Liver. Slice 102 of 151. CT slice.
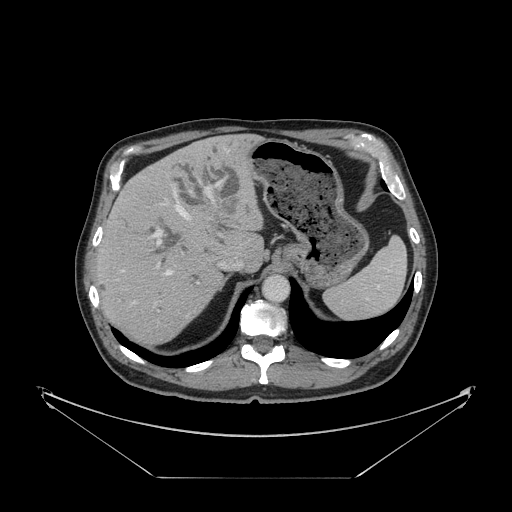 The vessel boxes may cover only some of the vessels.
liver tumor: region(207, 197, 241, 219) | hepatic vessel: region(161, 204, 165, 204); region(172, 186, 189, 219); region(189, 191, 191, 192); region(204, 187, 211, 198); region(220, 263, 225, 267); region(165, 271, 171, 274); region(132, 302, 135, 304); region(216, 181, 222, 185); region(122, 270, 123, 271); region(156, 265, 158, 267); region(151, 229, 161, 244)